CT
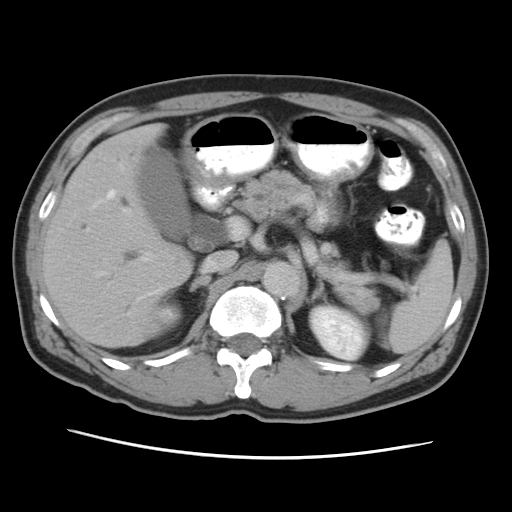

Pancreas: [235, 172, 321, 230], [323, 259, 375, 303].